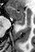
Medial temporal lobe; MRI slice
Anterior hippocampus at l=8, t=6, r=25, b=19.
Posterior hippocampus at l=16, t=20, r=24, b=24.